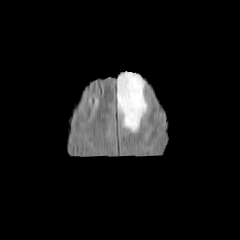
FLAIR MR image.
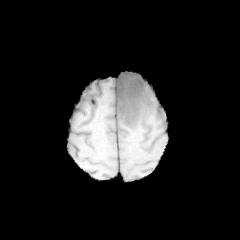
T1-weighted magnetic resonance.
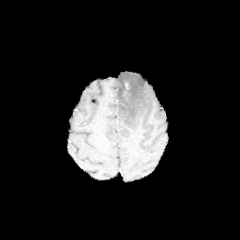
Same slice, post-contrast T1-weighted magnetic resonance.
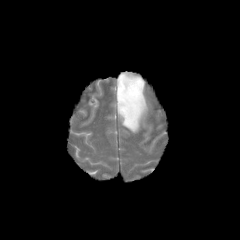
T2-weighted MRI.
Brain.
{"edema": [{"x1": 117, "y1": 72, "x2": 147, "y2": 131}]}